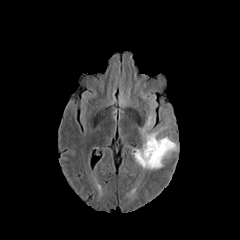
FLAIR magnetic resonance.
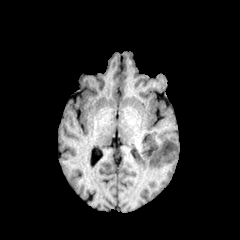
T1-weighted magnetic resonance.
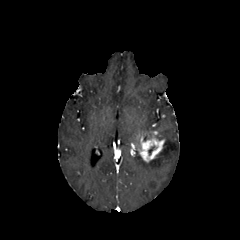
Post-contrast T1-weighted MR of the same slice.
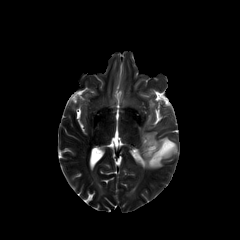
T2-weighted MR.
240x240
<segmentation>
  <enhancing_tumor>{"x1": 137, "y1": 131, "x2": 164, "y2": 162}</enhancing_tumor>
  <edema>{"x1": 134, "y1": 136, "x2": 175, "y2": 168}</edema>
</segmentation>